Slice 215/422. CT slice. 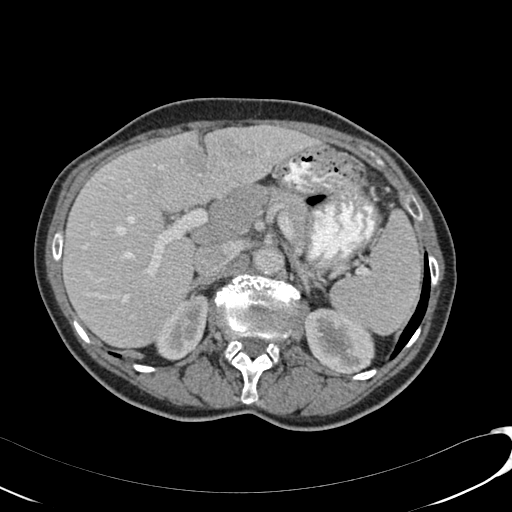

Focal liver lesion = box(149, 178, 160, 189); box(187, 150, 205, 173); box(214, 133, 252, 165).
Kidney = box(156, 295, 208, 359); box(305, 309, 373, 373).
Liver = box(63, 125, 322, 346).